Medial temporal lobe | MRI slice | Image width 33 mm
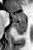
anterior hippocampus: x1=10, y1=12, x2=25, y2=21 | posterior hippocampus: x1=13, y1=21, x2=26, y2=34